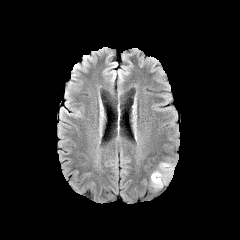
FLAIR MRI.
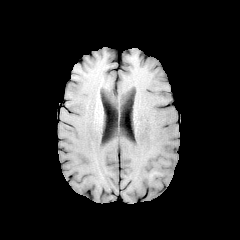
T1-weighted magnetic resonance of the same slice.
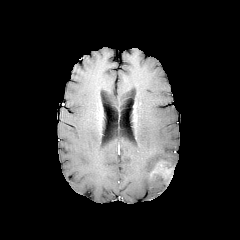
Post-contrast T1-weighted MRI of the same slice.
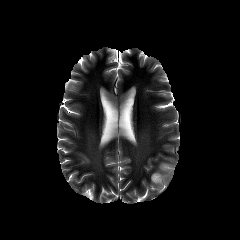
Same slice, T2-weighted magnetic resonance.
Edema: bounding box [x1=151, y1=162, x2=175, y2=190].